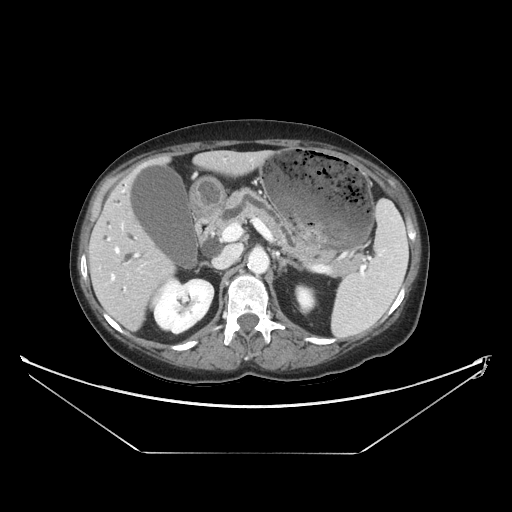 CT slice.

Segmented structures:
* pancreas: x1=219 y1=189 x2=364 y2=275